512x512. CT scan slice. Field of view 381 mm wide, 1.50 mm slice spacing. 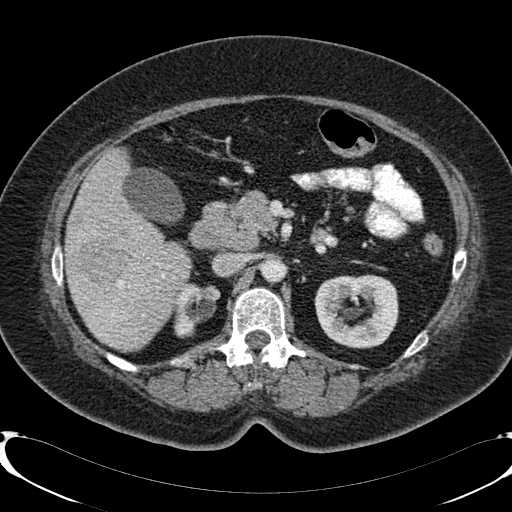 Kidney — bbox(316, 276, 397, 347); bbox(173, 285, 219, 335).
Liver — bbox(66, 150, 190, 349).
Focal liver lesion — bbox(79, 239, 130, 284).